Slice index 87; Brain
FLAIR MR.
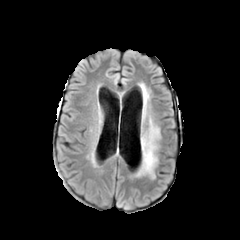
T1-weighted MRI.
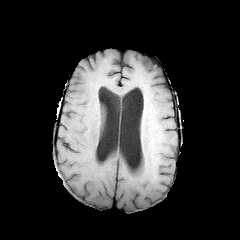
Post-contrast T1-weighted MRI.
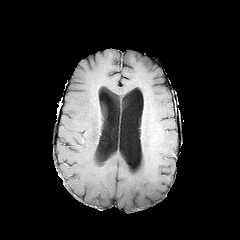
T2-weighted MRI.
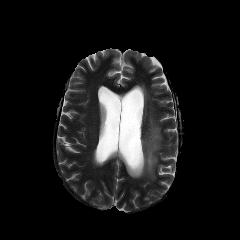
edema: (133, 83, 159, 178)